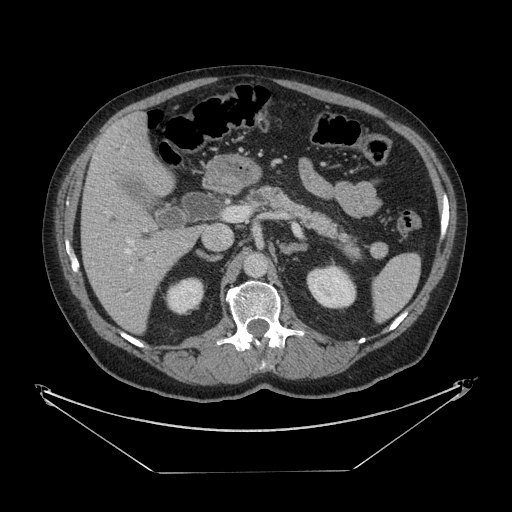

Image size 512x512; CT scan slice
Pancreas = {"x1": 249, "y1": 188, "x2": 359, "y2": 258}.